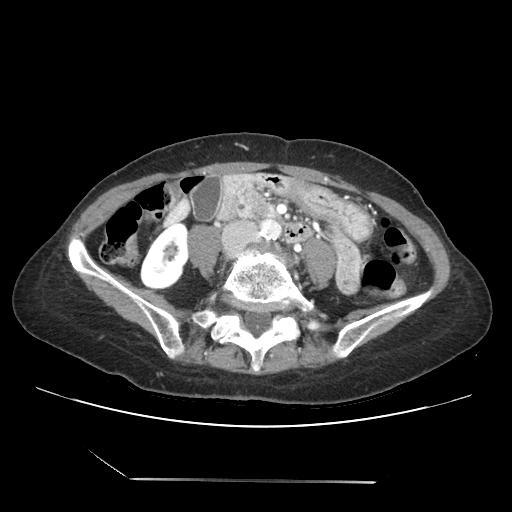

CT scan slice
Segmented structures:
* pancreas: rect(216, 174, 278, 222)